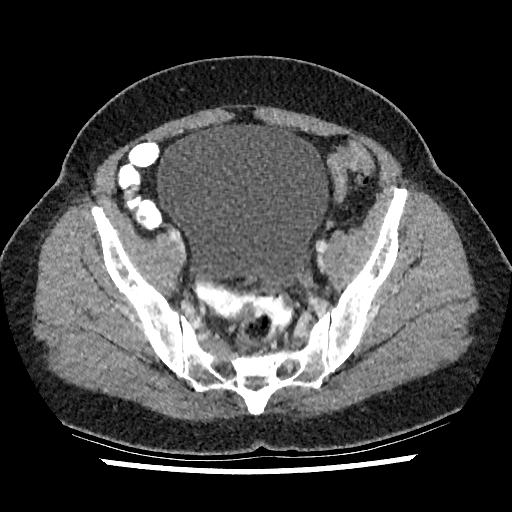

Pelvis; 512x512; CT scan slice
Urinary bladder = left=157, top=122, right=328, bottom=292.